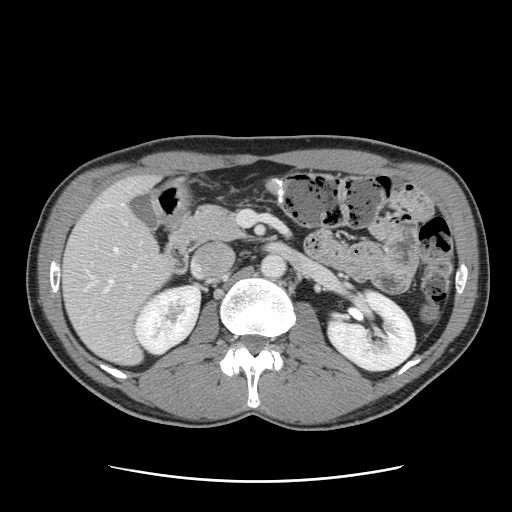
Abdomen. CT.

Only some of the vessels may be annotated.
7 hepatic vessel regions are located at (105, 205, 108, 205), (123, 222, 126, 224), (109, 280, 112, 285), (133, 265, 135, 267), (103, 288, 108, 291), (114, 248, 117, 252), (86, 275, 94, 289).